Brain.
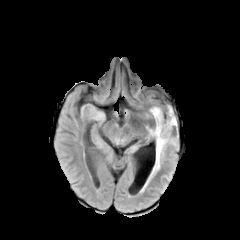
FLAIR MR image.
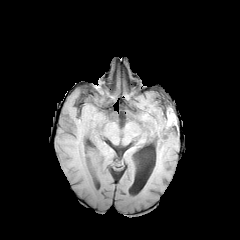
T1-weighted magnetic resonance.
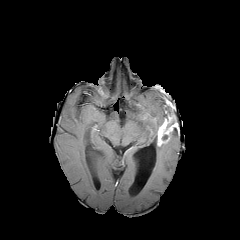
Post-contrast T1-weighted magnetic resonance of the same slice.
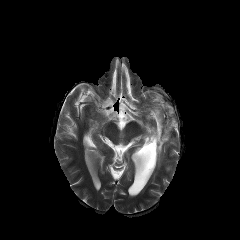
T2-weighted MR of the same slice.
2 non-enhancing tumor core regions are located at l=152, t=126, r=157, b=148; l=162, t=104, r=173, b=123. 2 edema regions appear at l=146, t=105, r=162, b=141; l=152, t=129, r=177, b=172. The enhancing tumor is located at l=156, t=116, r=177, b=145.